Brain, Slice index 54, Image size 240x240
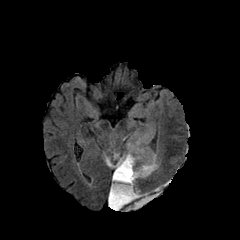
FLAIR MRI.
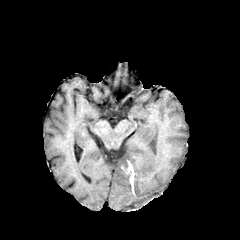
T1-weighted MRI of the same slice.
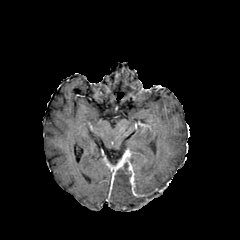
Post-contrast T1-weighted MR image of the same slice.
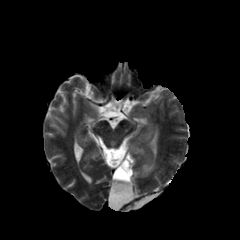
Same slice, T2-weighted magnetic resonance.
Edema: (108,154,159,210).
Enhancing tumor: (112,148,134,185).
Non-enhancing tumor core: (132,175,144,197), (104,147,125,177), (115,162,131,181).